512x512 | Field of view 480 mm wide, 1.50 mm slice spacing | Abdomen | CT image | Slice index 54

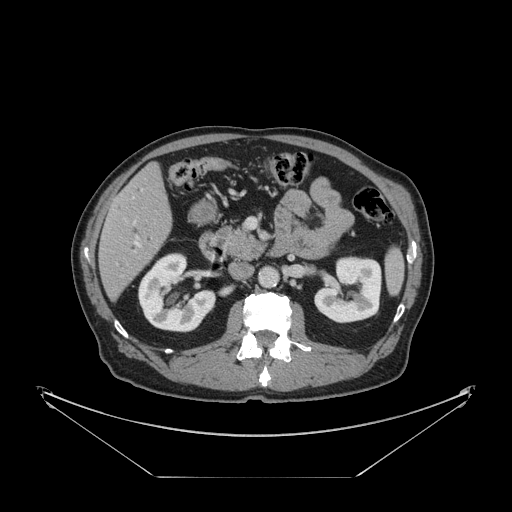

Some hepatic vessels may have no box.
hepatic vessel: region(134, 236, 139, 245); region(133, 221, 134, 224)